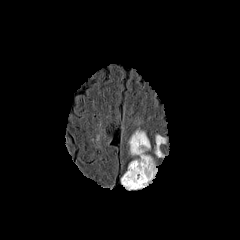
FLAIR MRI.
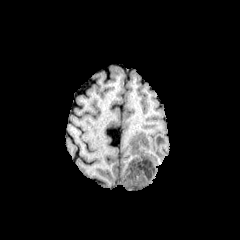
T1-weighted MR image of the same slice.
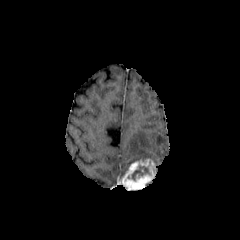
Post-contrast T1-weighted magnetic resonance of the same slice.
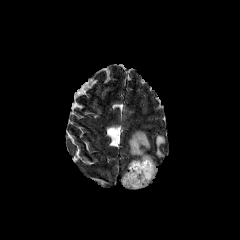
T2-weighted magnetic resonance.
Non-enhancing tumor core: bounding box {"x1": 127, "y1": 165, "x2": 151, "y2": 181}.
Edema: bounding box {"x1": 154, "y1": 135, "x2": 166, "y2": 157}, {"x1": 128, "y1": 130, "x2": 151, "y2": 158}.
Enhancing tumor: bounding box {"x1": 121, "y1": 157, "x2": 155, "y2": 190}.